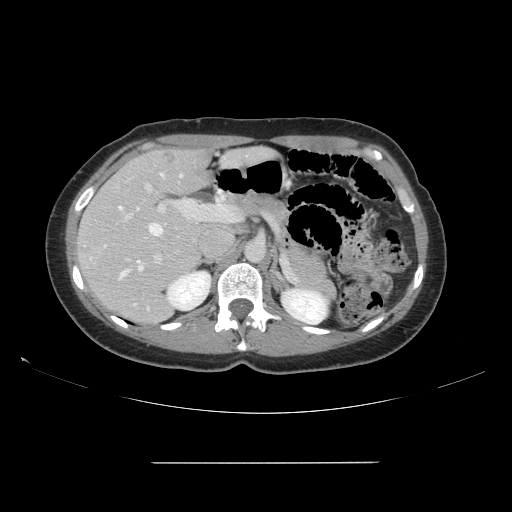

CT
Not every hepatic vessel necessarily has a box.
Liver tumor: left=164, top=152, right=178, bottom=163.
Principal 15 of 16 hepatic vessel regions: left=136, top=260, right=143, bottom=269; left=159, top=204, right=164, bottom=211; left=126, top=259, right=128, bottom=260; left=125, top=214, right=131, bottom=219; left=104, top=245, right=105, bottom=247; left=132, top=303, right=136, bottom=305; left=173, top=201, right=181, bottom=207; left=145, top=183, right=150, bottom=190; left=160, top=173, right=163, bottom=178; left=148, top=223, right=162, bottom=235; left=179, top=175, right=182, bottom=178; left=118, top=269, right=128, bottom=280; left=118, top=205, right=122, bottom=210; left=154, top=255, right=161, bottom=262; left=90, top=257, right=91, bottom=259.